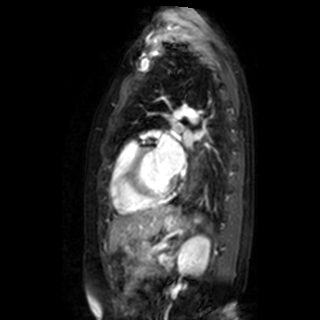 Magnetic resonance. Annotated regions:
* left atrium: 174, 123, 183, 131; 158, 135, 184, 174; 184, 132, 193, 145